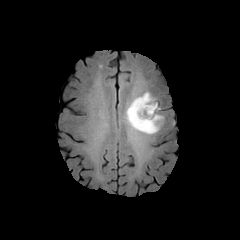
FLAIR magnetic resonance.
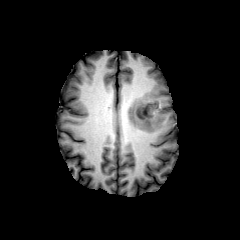
T1-weighted MRI of the same slice.
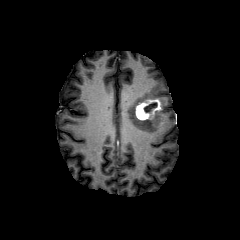
Same slice, post-contrast T1-weighted MRI.
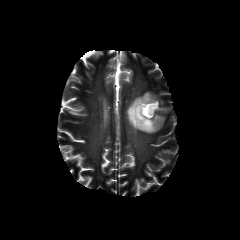
T2-weighted MRI.
Edema = x1=126, y1=91, x2=164, y2=134.
Non-enhancing tumor core = x1=144, y1=102, x2=156, y2=112.
Enhancing tumor = x1=135, y1=99, x2=161, y2=120.